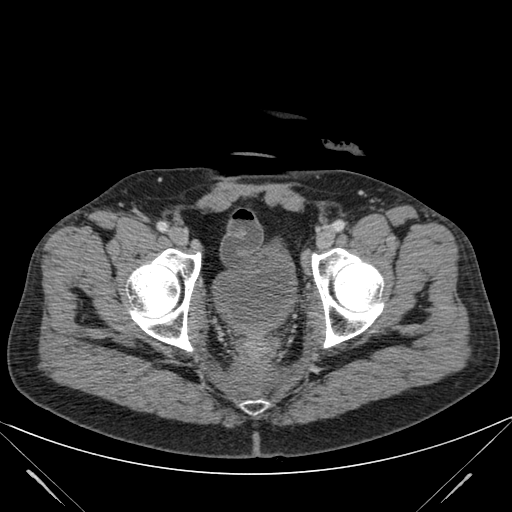
CT scan slice

Annotated regions:
- urinary bladder: left=212, top=239, right=297, bottom=337